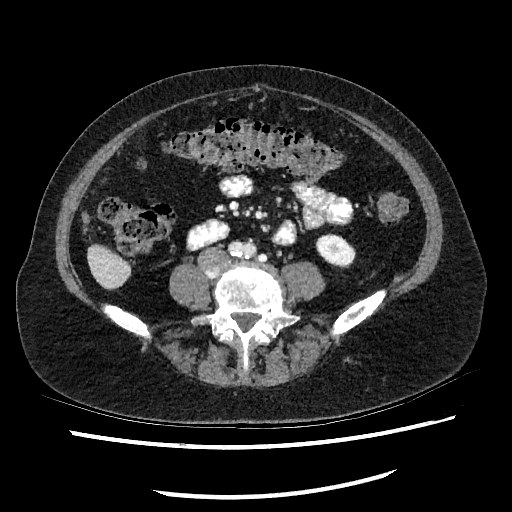

CT, Abdomen

The liver appears at (88, 245, 129, 288). The kidney lies within (317, 236, 353, 264).